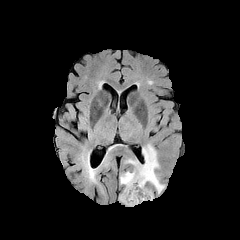
FLAIR MRI.
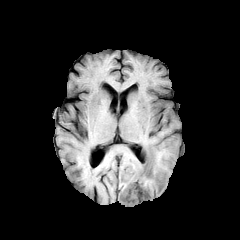
T1-weighted MR image.
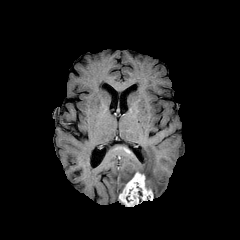
Post-contrast T1-weighted magnetic resonance.
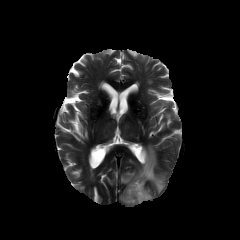
T2-weighted MR image of the same slice.
Enhancing tumor — l=119, t=172, r=153, b=206.
Edema — l=120, t=144, r=164, b=194.